Pelvis | Slice 25/104 | CT slice 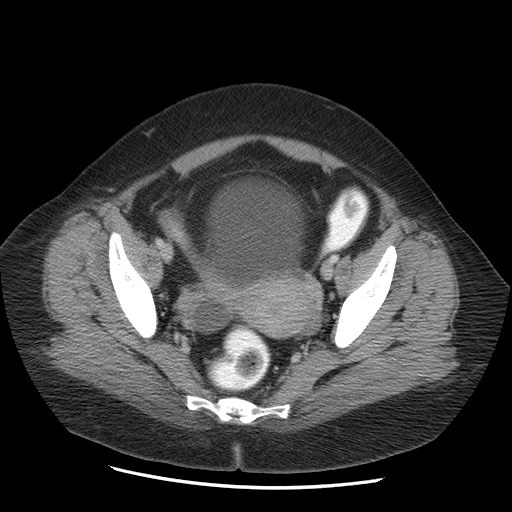 {"urinary_bladder": ["(199, 184, 304, 289)"]}